Brain; Slice index 112
FLAIR magnetic resonance.
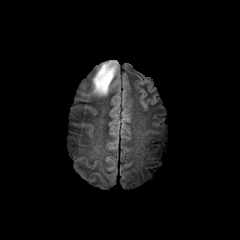
T1-weighted MRI.
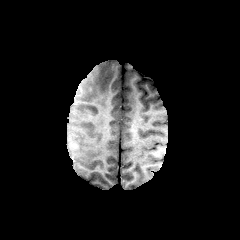
Post-contrast T1-weighted MR image.
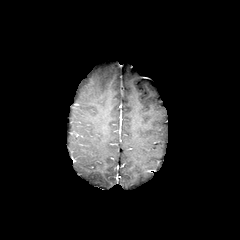
T2-weighted MRI.
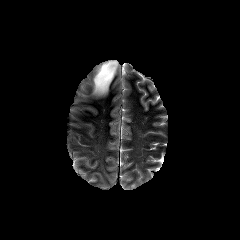
Edema: bounding box (x1=94, y1=60, x2=117, y2=93).